CT scan slice | 512x512 px | Slice 397/547 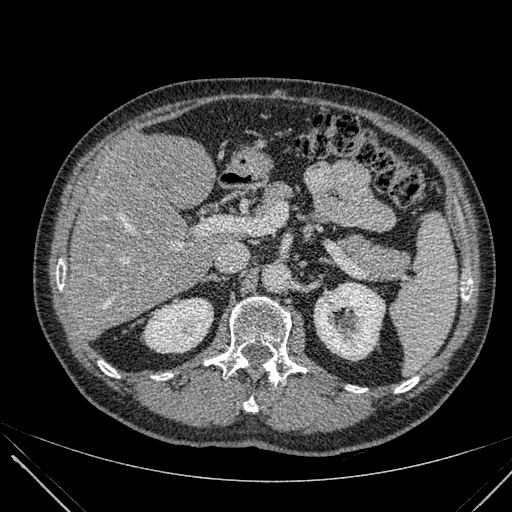 2 kidney regions are bounded by <box>144,298,212,352</box>, <box>314,283,384,359</box>. 2 liver regions are bounded by <box>69,133,239,335</box>, <box>251,157,273,176</box>.